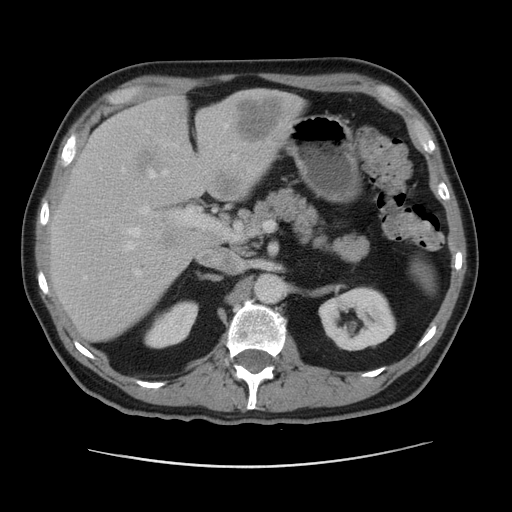
Image size 512x512; CT image
Findings:
- kidney: (x1=147, y1=303, x2=196, y2=346), (x1=318, y1=287, x2=395, y2=350)
- liver: (x1=51, y1=91, x2=303, y2=337)
- liver lesion: (x1=237, y1=97, x2=282, y2=140), (x1=161, y1=231, x2=175, y2=248), (x1=214, y1=171, x2=243, y2=196), (x1=135, y1=152, x2=154, y2=171)